CT slice, Slice 168/605 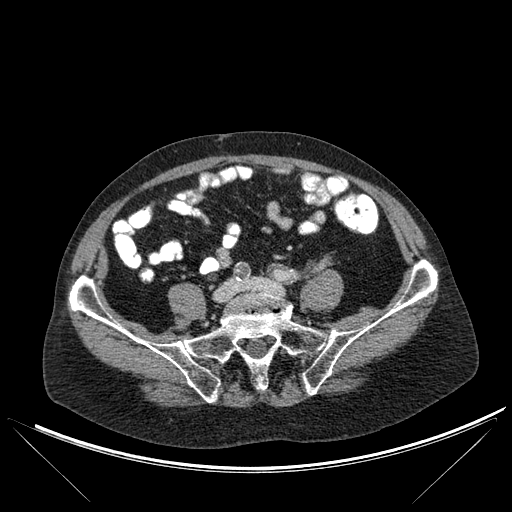

* bone: 69,260,437,402